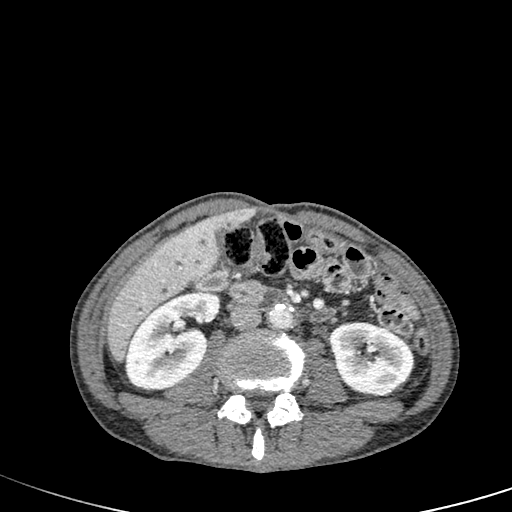 512x512. Liver. CT image.
{
  "liver": [
    "(x1=107, y1=214, x2=224, y2=362)"
  ],
  "liver_lesion": [
    "(x1=219, y1=208, x2=253, y2=229)"
  ],
  "kidney": [
    "(x1=330, y1=323, x2=412, y2=394)",
    "(x1=126, y1=292, x2=218, y2=388)"
  ]
}